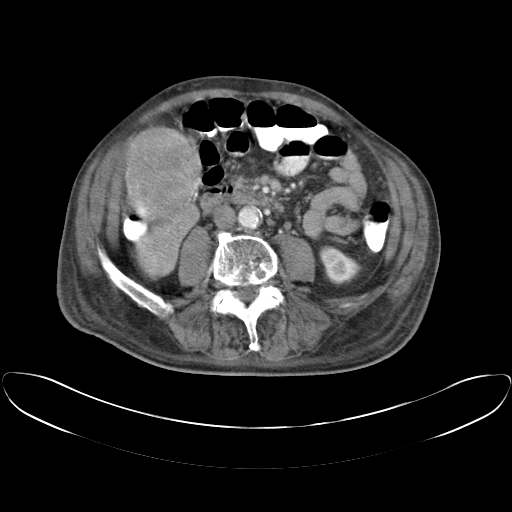

CT slice.
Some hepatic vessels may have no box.
Liver tumor at bbox=[131, 144, 195, 210].
Hepatic vessel at bbox=[138, 200, 143, 204]; bbox=[150, 256, 155, 271]; bbox=[164, 262, 170, 269]; bbox=[146, 239, 149, 242]; bbox=[143, 240, 144, 243].